CT slice; Liver; Slice 53 of 105 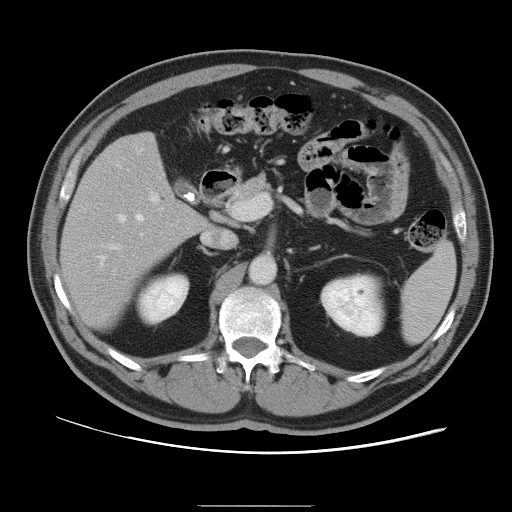 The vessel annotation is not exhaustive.
12 hepatic vessel regions appear at <box>150,193,158,201</box>, <box>98,255,105,265</box>, <box>158,207,162,210</box>, <box>136,148,142,154</box>, <box>110,244,120,249</box>, <box>116,164,121,167</box>, <box>100,245,103,245</box>, <box>148,188,150,189</box>, <box>118,214,125,222</box>, <box>136,214,143,221</box>, <box>140,233,142,235</box>, <box>127,169,128,170</box>.